Slice 416 of 856 | CT scan slice

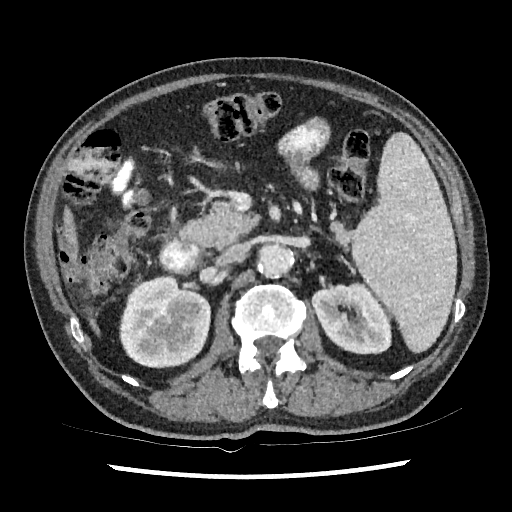 3 liver regions are bounded by <bbox>89, 318, 100, 334</bbox>, <bbox>64, 267, 74, 281</bbox>, <bbox>63, 207, 76, 255</bbox>. 2 kidney regions are bounded by <bbox>120, 277, 210, 367</bbox>, <bbox>312, 284, 390, 353</bbox>.